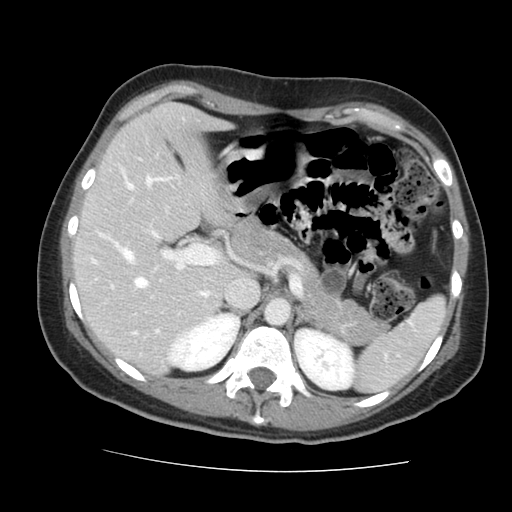
CT slice

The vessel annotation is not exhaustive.
Findings:
• hepatic vessel: rect(99, 234, 106, 237); rect(92, 260, 95, 263); rect(156, 331, 157, 332); rect(114, 242, 132, 261); rect(135, 278, 146, 287)